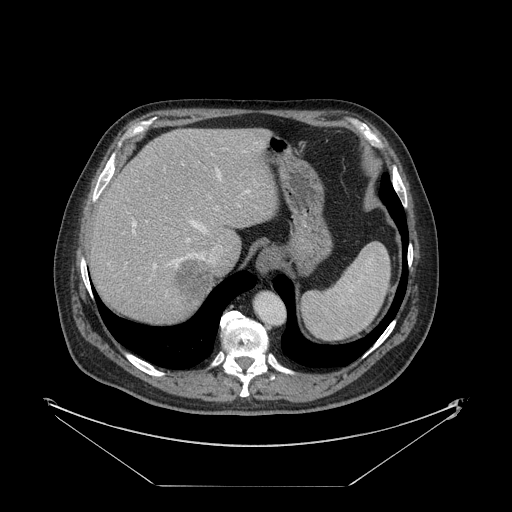
512x512, Abdomen, CT image
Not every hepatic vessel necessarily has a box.
7 hepatic vessel regions are located at left=125, top=262, right=126, bottom=264; left=244, top=190, right=248, bottom=192; left=186, top=238, right=188, bottom=241; left=200, top=256, right=203, bottom=258; left=132, top=221, right=136, bottom=232; left=153, top=264, right=155, bottom=267; left=216, top=169, right=220, bottom=177. The liver tumor appears at left=172, top=260, right=212, bottom=303.